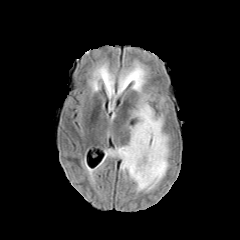
FLAIR magnetic resonance.
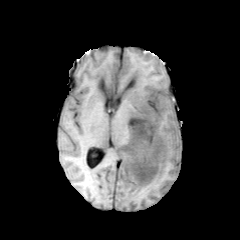
Same slice, T1-weighted MR image.
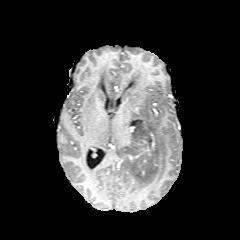
Post-contrast T1-weighted MRI.
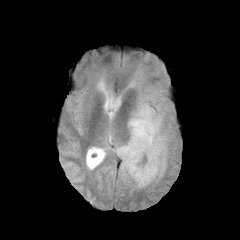
T2-weighted magnetic resonance.
Head
{"non-enhancing_tumor_core": ["148,106,155,121", "118,118,159,187"], "edema": ["109,62,170,191", "99,69,115,109", "130,135,143,149"]}